CT scan slice. Liver. Image width 353 mm.

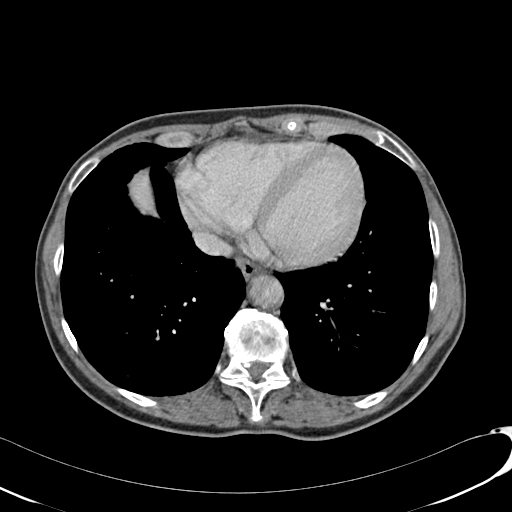

liver:
  - (x1=130, y1=175, x2=152, y2=210)